32x47 px. MRI.

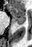
{
  "posterior_hippocampus": [
    "<box>16,20,25,24</box>"
  ],
  "anterior_hippocampus": [
    "<box>10,7,25,19</box>"
  ]
}